CT 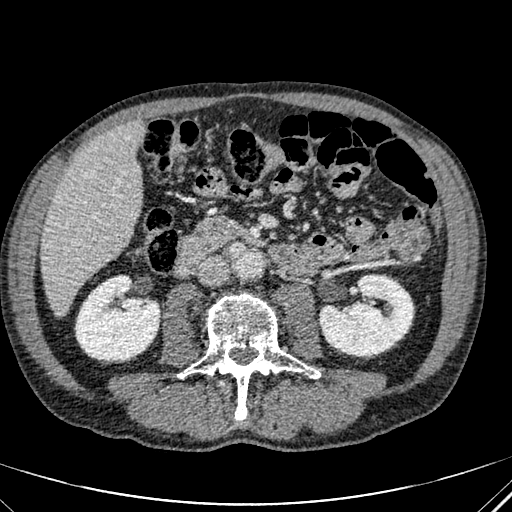 liver: <box>40,120,142,314</box> | kidney: <box>76,276,159,359</box>, <box>320,275,412,355</box>